Slice 65 of 97; Field of view 460x460 mm; CT 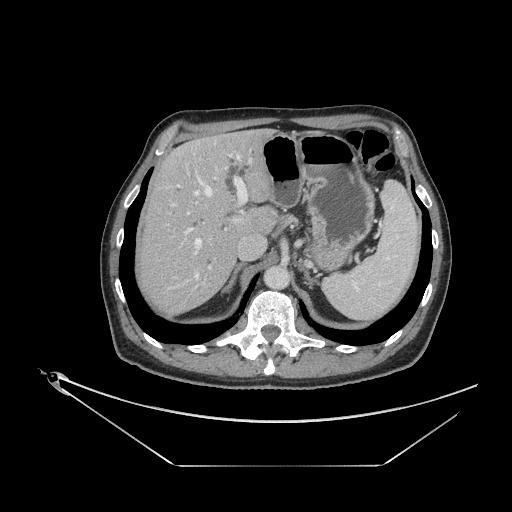
{"pancreas": ["bbox(314, 218, 321, 234)"]}